FLAIR magnetic resonance.
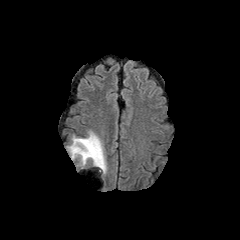
T1-weighted magnetic resonance.
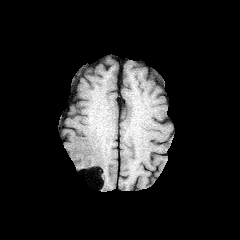
Post-contrast T1-weighted MR.
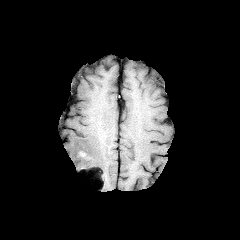
T2-weighted MRI.
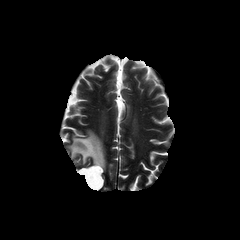
Head
Annotated regions:
- edema: [66,130,107,174]